FLAIR magnetic resonance.
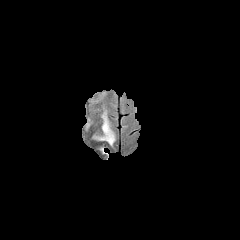
T1-weighted MRI.
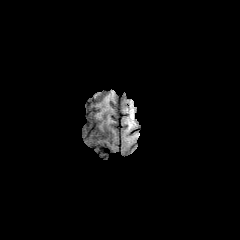
Post-contrast T1-weighted MRI.
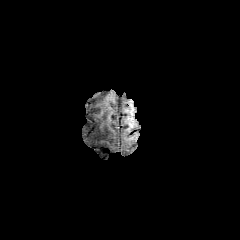
T2-weighted MR.
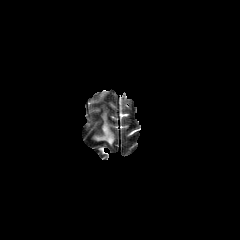
240x240, Head
edema: region(93, 111, 115, 145)